Image size 512x512. CT image. Field of view 360 mm wide, 0.80 mm slice spacing. 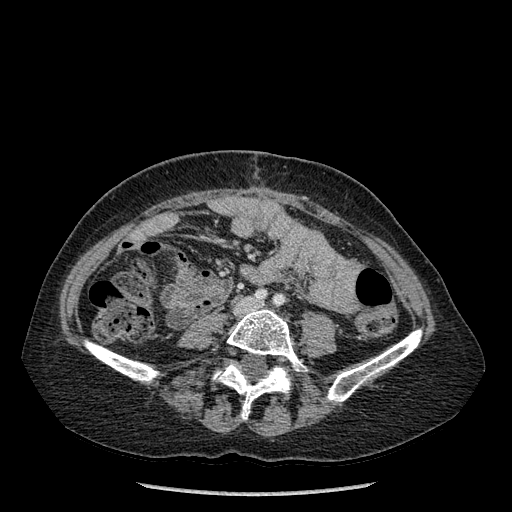 Bone: bounding box 227:308:306:371, 84:340:158:382, 327:329:421:402, 213:361:290:419.